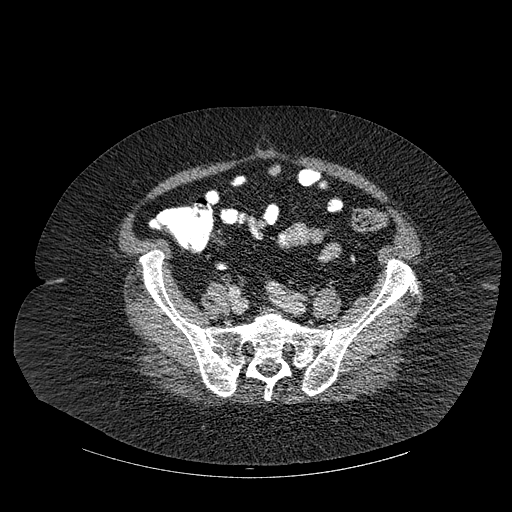

Image size 512x512, CT
{"bone": [{"x1": 139, "y1": 250, "x2": 417, "y2": 400}]}